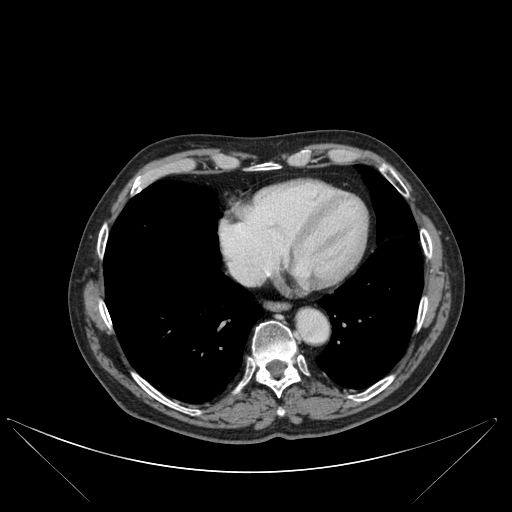

CT
lung:
  - 316,165,423,388
  - 104,181,262,403
bone:
  - 235,321,299,396
  - 97,225,107,256
  - 349,376,393,401
  - 420,229,432,257
  - 307,382,314,391
  - 417,297,427,328
  - 132,374,189,412
  - 391,171,398,182
  - 297,357,309,376
  - 99,303,111,326
  - 131,175,147,193
  - 252,164,279,170